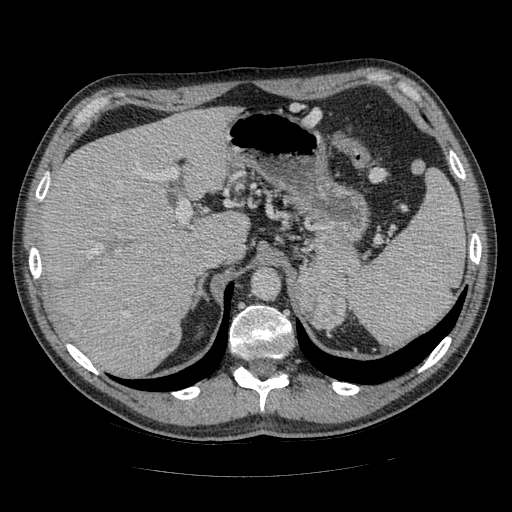
CT scan slice; 512x512 px

The pancreatic tumor is at {"x1": 296, "y1": 268, "x2": 345, "y2": 329}. The pancreas appears at {"x1": 301, "y1": 234, "x2": 358, "y2": 282}.